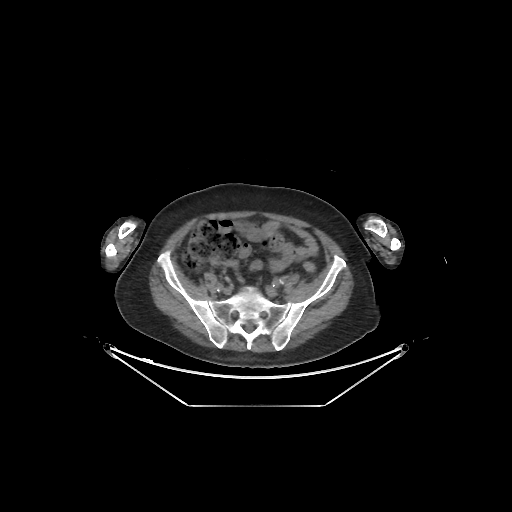 CT
bone:
  - rect(158, 251, 345, 350)
  - rect(366, 219, 387, 237)
  - rect(105, 243, 116, 256)
  - rect(118, 221, 135, 238)
  - rect(390, 238, 400, 250)